Slice 61 of 130 | Magnetic resonance
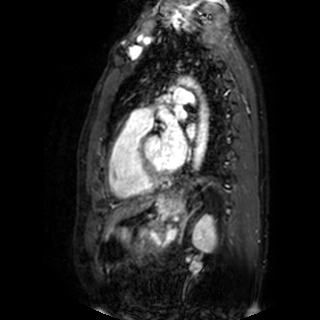
left_atrium:
  - box(186, 124, 195, 136)
  - box(162, 121, 187, 167)
  - box(176, 110, 186, 118)